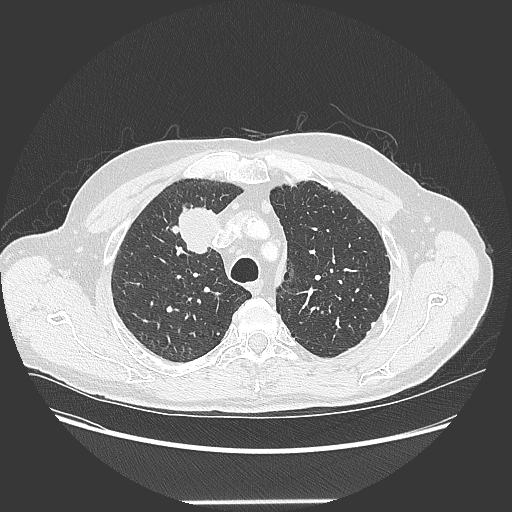 CT scan slice.
lung tumor: <box>172,204,218,253</box>